Computed tomography, Slice 28/81

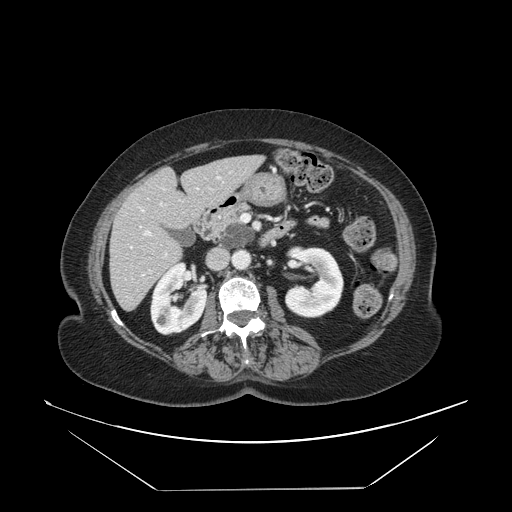
The pancreas appears at (207,196,257,249). The pancreatic tumor is at (220,224,254,248).